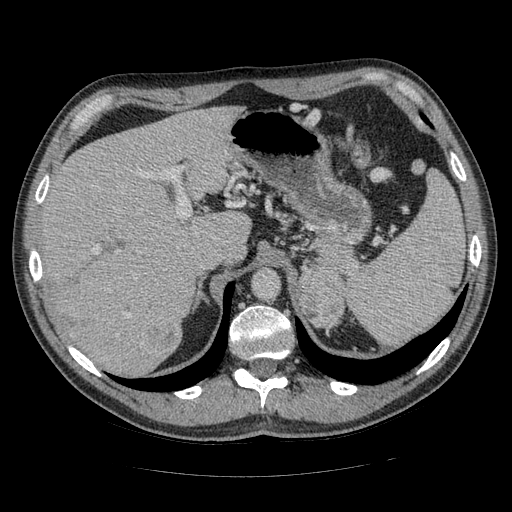 CT image
The pancreatic tumor is located at x1=297, y1=269, x2=343, y2=326. 3 pancreas regions are located at x1=329, y1=293, x2=344, y2=324; x1=298, y1=299, x2=309, y2=320; x1=301, y1=237, x2=355, y2=278.